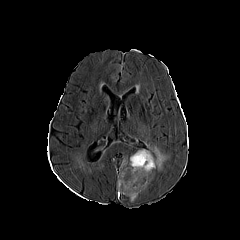
FLAIR MRI.
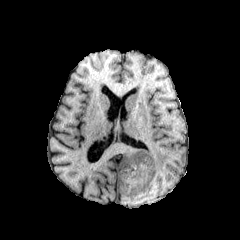
T1-weighted MRI.
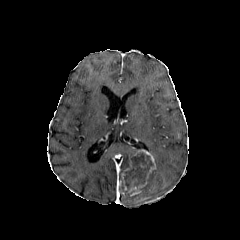
Post-contrast T1-weighted magnetic resonance.
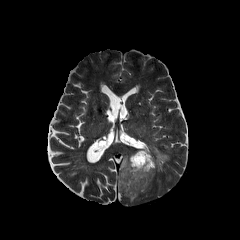
T2-weighted MRI.
Brain.
non-enhancing tumor core: (124, 153, 153, 189), (141, 169, 157, 190) | edema: (143, 142, 169, 171) | enhancing tumor: (119, 149, 156, 196)